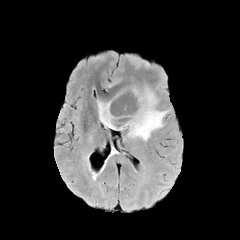
FLAIR magnetic resonance.
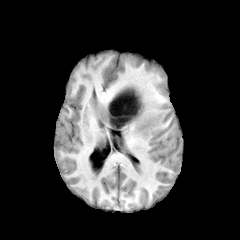
T1-weighted MRI.
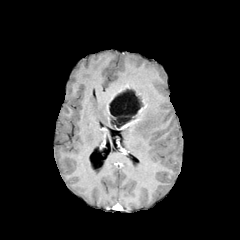
Same slice, post-contrast T1-weighted MR image.
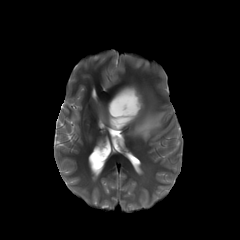
T2-weighted MRI of the same slice.
240x240 px
{"non-enhancing_tumor_core": ["[109,87,144,128]"], "edema": ["[127,92,167,140]", "[97,101,120,130]"]}